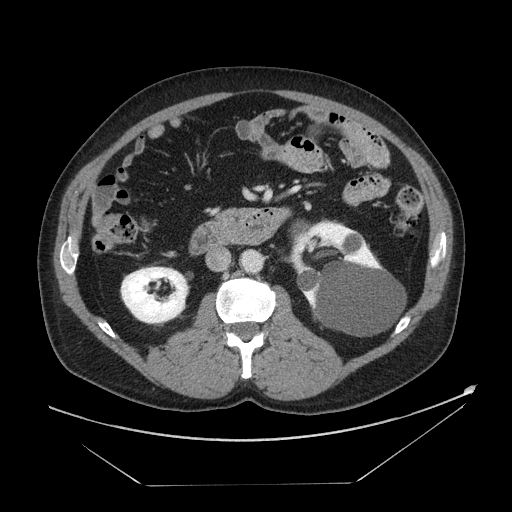 Abdomen | CT
The pancreas is at x1=217, y1=208, x2=252, y2=235.